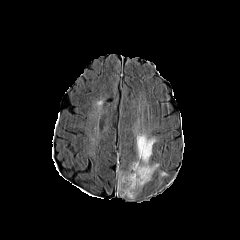
FLAIR MR image.
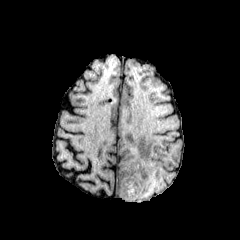
Same slice, T1-weighted magnetic resonance.
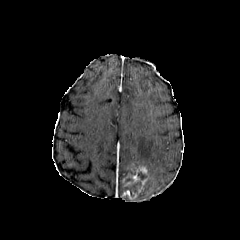
Post-contrast T1-weighted MRI of the same slice.
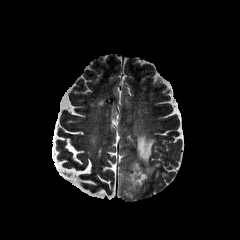
T2-weighted magnetic resonance of the same slice.
Brain
Segmented structures:
* edema: 133,125,159,177
* non-enhancing tumor core: 130,182,141,192
* enhancing tumor: 121,163,150,201